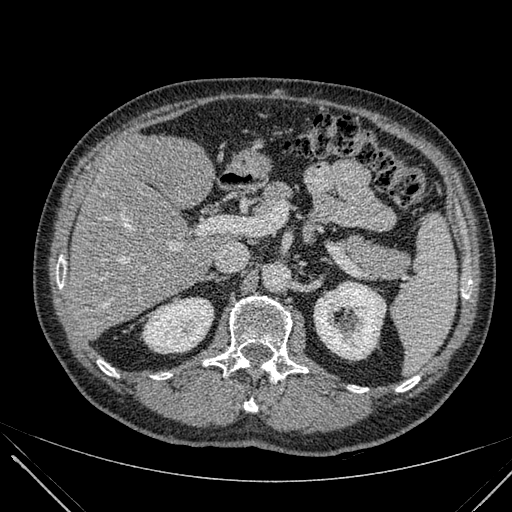 CT slice.

Kidney = bbox(143, 298, 212, 352); bbox(314, 282, 385, 359).
Liver = bbox(255, 158, 272, 172); bbox(69, 135, 238, 335).